Slice 142/260. Computed tomography. 512x512.

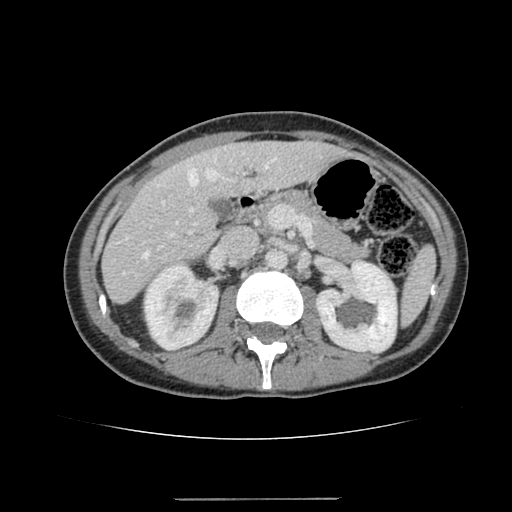
Segmented structures:
* kidney: l=145, t=264, r=217, b=349; l=316, t=261, r=396, b=352
* liver: l=101, t=139, r=347, b=304